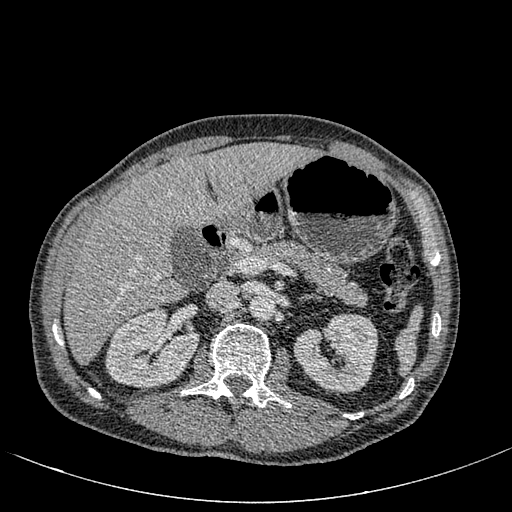

CT image
- liver: [64, 143, 323, 364]
- kidney: [294, 314, 377, 392], [106, 309, 198, 387]